Slice 61 of 99. CT slice.
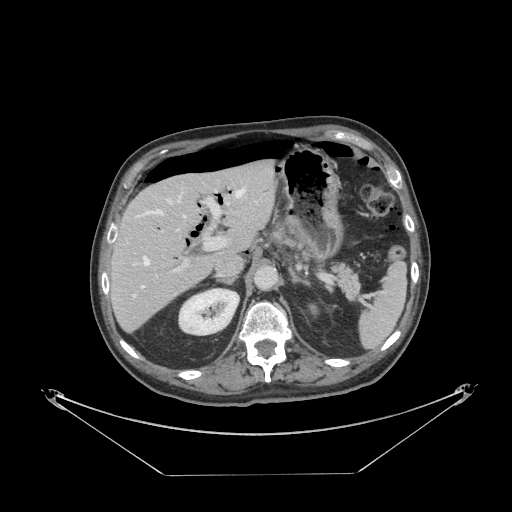
{
  "pancreas": [
    "291 238 318 259",
    "329 263 360 297"
  ]
}